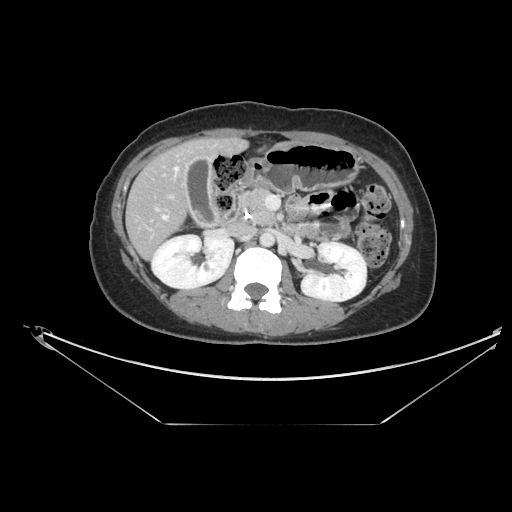 CT slice | Abdomen

pancreas: [243, 189, 275, 225] | pancreatic tumor: [251, 194, 264, 212]